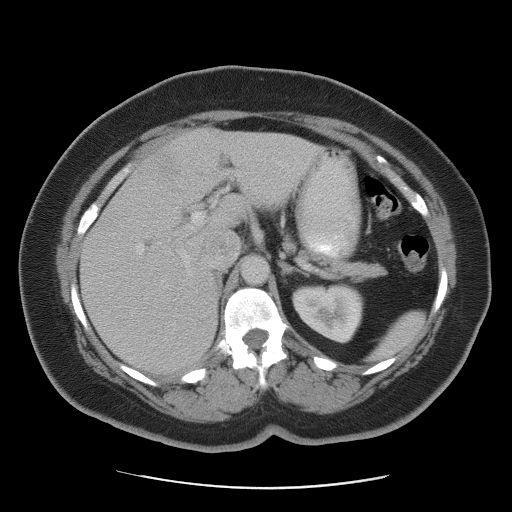
512x512; CT scan slice; Liver
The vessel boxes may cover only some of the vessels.
3 hepatic vessel regions appear at (136, 244, 144, 253), (189, 210, 205, 228), (210, 187, 228, 204). The liver tumor is at (154, 141, 185, 187).